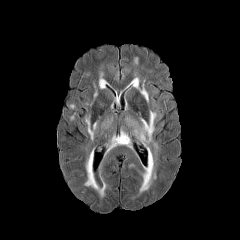
FLAIR magnetic resonance.
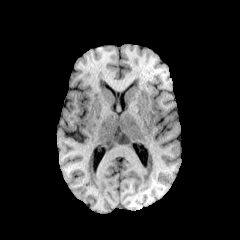
T1-weighted magnetic resonance.
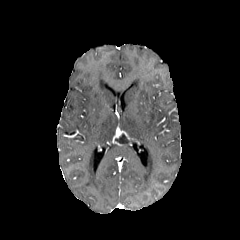
Post-contrast T1-weighted MR image.
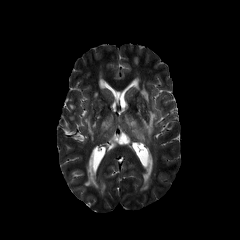
Same slice, T2-weighted magnetic resonance.
Head | Image size 240x240
<segmentation>
  <edema>x1=135, y1=111, x2=156, y2=193; x1=85, y1=117, x2=96, y2=140; x1=99, y1=73, x2=106, y2=89; x1=129, y1=78, x2=148, y2=101; x1=85, y1=148, x2=105, y2=197</edema>
  <non-enhancing_tumor_core>x1=115, y1=136, x2=130, y2=144</non-enhancing_tumor_core>
</segmentation>